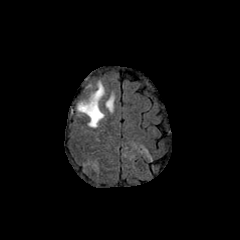
FLAIR magnetic resonance.
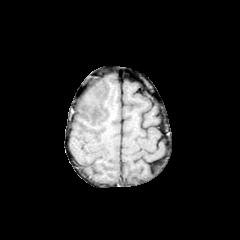
Same slice, T1-weighted MR image.
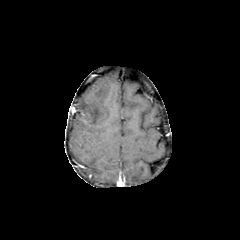
Same slice, post-contrast T1-weighted MR image.
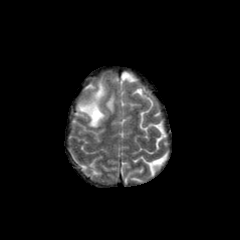
T2-weighted MR image.
2 edema regions are located at x1=77 y1=82 x2=105 y2=127, x1=105 y1=94 x2=114 y2=112.